FLAIR MR.
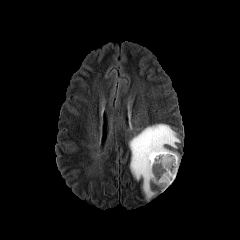
T1-weighted MR.
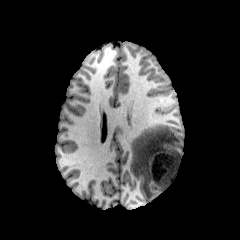
Post-contrast T1-weighted MR image.
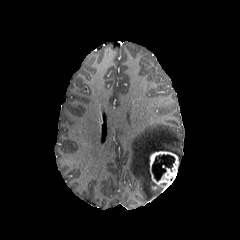
T2-weighted MR.
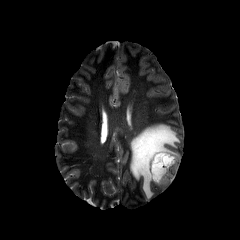
Head
<segmentation>
  <enhancing_tumor>bbox=[149, 151, 179, 192]</enhancing_tumor>
  <non-enhancing_tumor_core>bbox=[151, 154, 175, 182]</non-enhancing_tumor_core>
  <edema>bbox=[129, 123, 180, 200]</edema>
</segmentation>